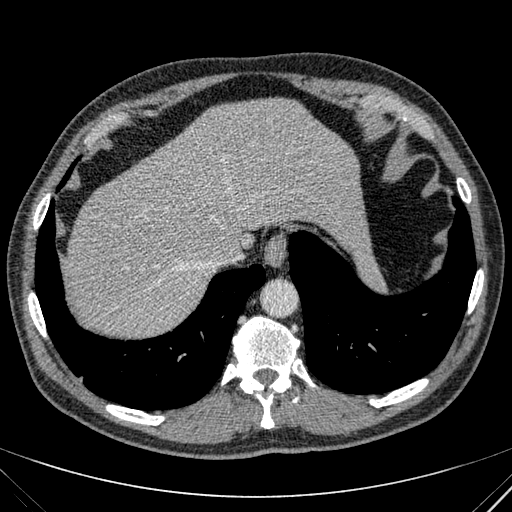

CT scan slice.

The liver appears at (64,100,370,336).